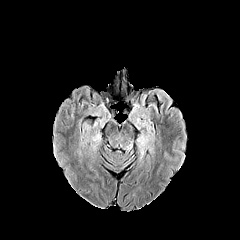
FLAIR MRI.
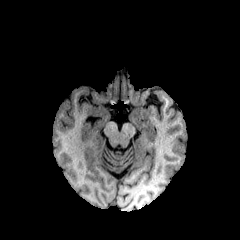
T1-weighted MRI.
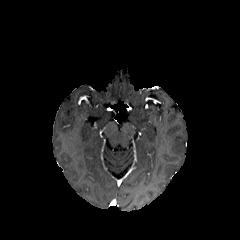
Post-contrast T1-weighted MR.
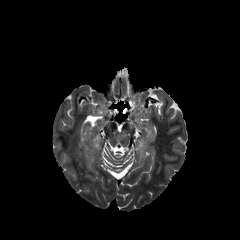
Same slice, T2-weighted MR.
<segmentation>
  <edema>box(137, 134, 154, 153)</edema>
</segmentation>